FLAIR MR.
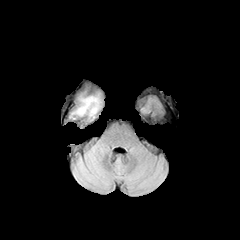
T1-weighted magnetic resonance.
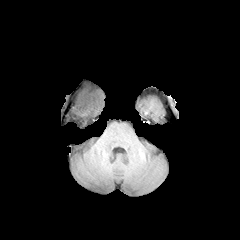
Post-contrast T1-weighted MRI.
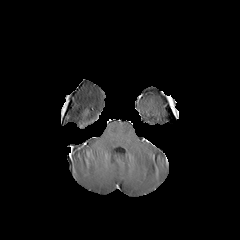
T2-weighted magnetic resonance.
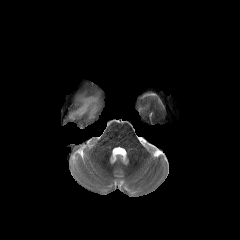
{
  "edema": [
    "bbox(71, 95, 100, 119)"
  ]
}